Brain, Slice index 101
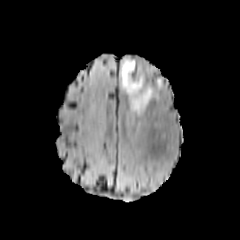
FLAIR MR image.
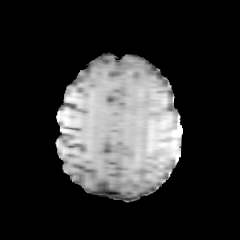
T1-weighted magnetic resonance.
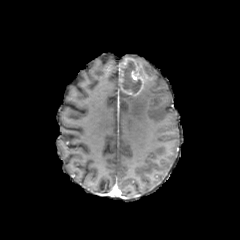
Post-contrast T1-weighted MR.
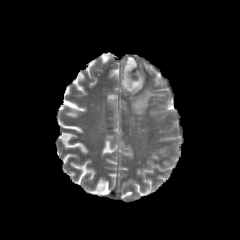
T2-weighted MR image.
Findings:
• non-enhancing tumor core: box(120, 61, 141, 95)
• edema: box(128, 83, 158, 114)
• enhancing tumor: box(120, 57, 143, 93)